FLAIR magnetic resonance.
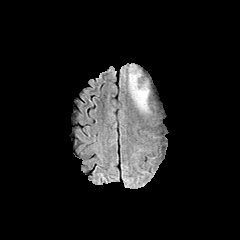
T1-weighted magnetic resonance.
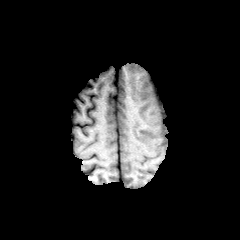
Post-contrast T1-weighted MR.
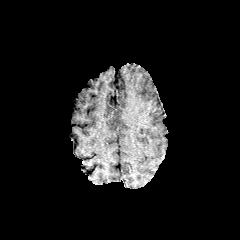
T2-weighted MR image.
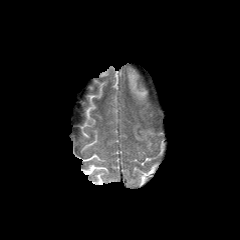
Image size 240x240. Head.
{"edema": ["[x1=135, y1=89, x2=147, y2=100]", "[x1=128, y1=74, x2=135, y2=84]"]}